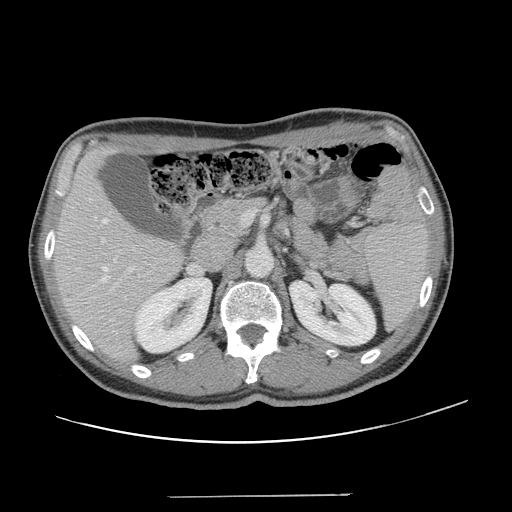
Computed tomography; Liver

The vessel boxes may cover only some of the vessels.
10 hepatic vessel regions are bounded by x1=132, y1=247, x2=134, y2=249; x1=128, y1=267, x2=134, y2=271; x1=103, y1=266, x2=107, y2=270; x1=115, y1=282, x2=118, y2=286; x1=100, y1=276, x2=109, y2=281; x1=110, y1=288, x2=113, y2=291; x1=114, y1=259, x2=116, y2=261; x1=88, y1=198, x2=90, y2=200; x1=102, y1=218, x2=107, y2=222; x1=101, y1=238, x2=104, y2=241.